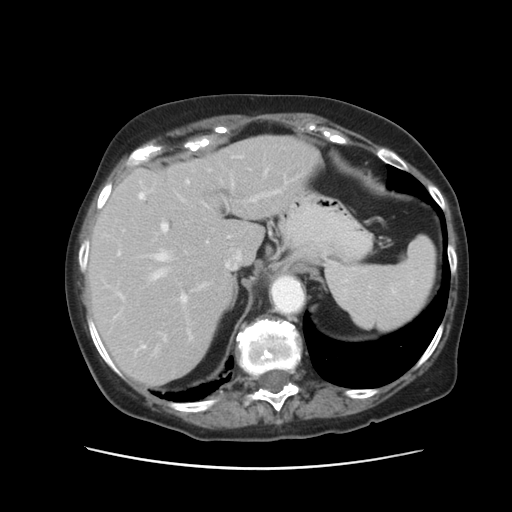 512x512 px; CT
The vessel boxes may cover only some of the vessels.
Top 15 of 21 hepatic vessel regions: bounding box (x1=161, y1=220, x2=167, y2=233), (x1=152, y1=347, x2=158, y2=355), (x1=138, y1=181, x2=152, y2=200), (x1=113, y1=289, x2=124, y2=302), (x1=225, y1=250, x2=240, y2=269), (x1=103, y1=281, x2=108, y2=287), (x1=179, y1=294, x2=185, y2=303), (x1=160, y1=334, x2=165, y2=341), (x1=149, y1=269, x2=166, y2=281), (x1=194, y1=284, x2=208, y2=290), (x1=187, y1=330, x2=191, y2=340), (x1=134, y1=345, x2=145, y2=355), (x1=153, y1=249, x2=169, y2=260), (x1=113, y1=311, x2=120, y2=319), (x1=244, y1=190, x2=280, y2=202).